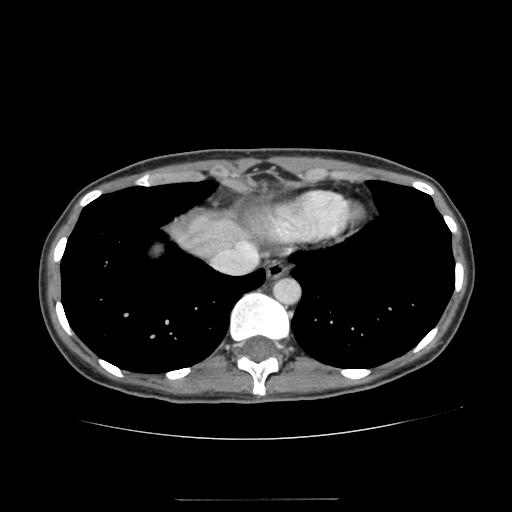 CT image | Liver
Liver: bounding box (173, 214, 245, 259).